Slice 287 of 427; 512x512 px; Computed tomography
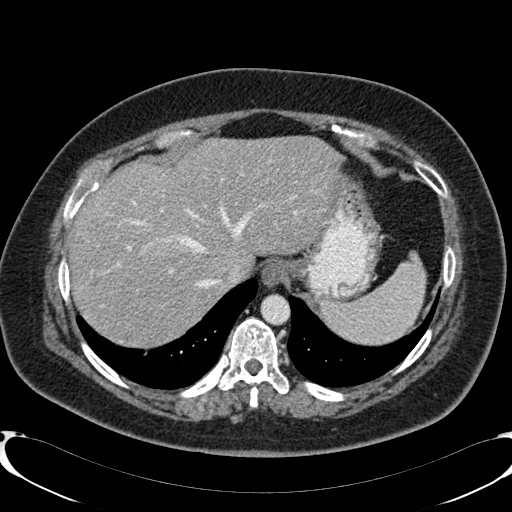 Annotated regions:
- hepatic lesion: left=87, top=273, right=102, bottom=286
- liver: left=72, top=137, right=344, bottom=345